CT.

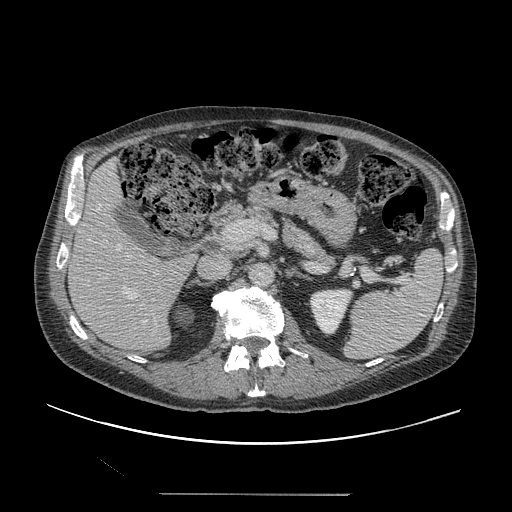

Segmented structures:
* pancreas: [246,205,334,268]